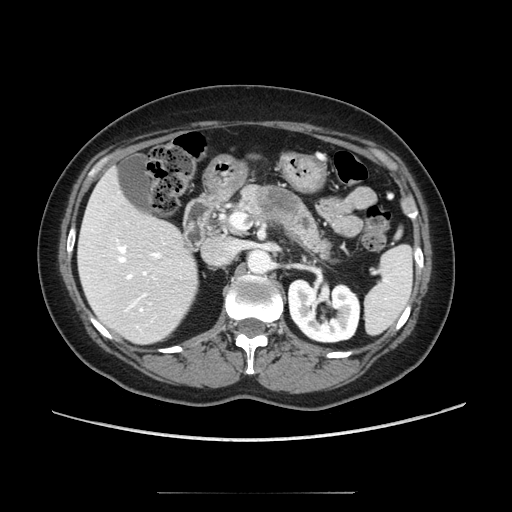 CT scan slice.

Pancreas = 240,185,328,257.
Pancreatic tumor = 258,187,298,218.